Slice 17/37. CT scan slice. 512x512 px.

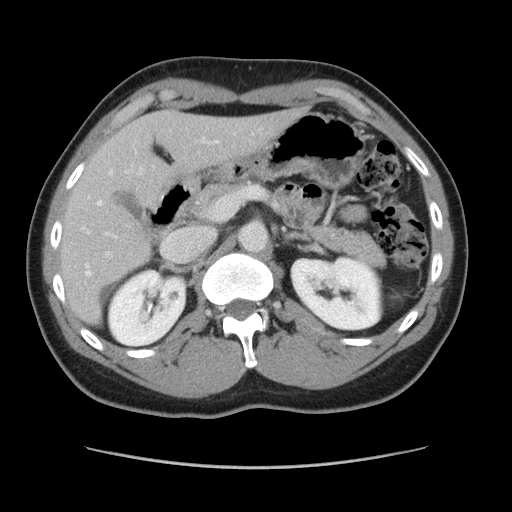 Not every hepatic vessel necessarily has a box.
10 hepatic vessel regions appear at box=[106, 251, 112, 256]; box=[125, 170, 132, 172]; box=[138, 167, 143, 174]; box=[97, 201, 102, 205]; box=[105, 232, 116, 237]; box=[201, 138, 212, 143]; box=[82, 227, 89, 233]; box=[214, 140, 218, 143]; box=[109, 170, 112, 174]; box=[86, 263, 90, 275].